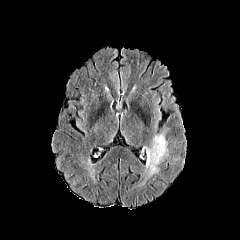
FLAIR magnetic resonance.
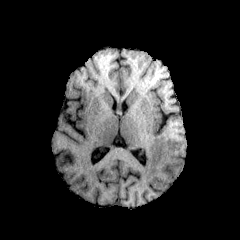
T1-weighted MR of the same slice.
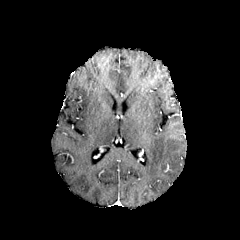
Post-contrast T1-weighted MRI of the same slice.
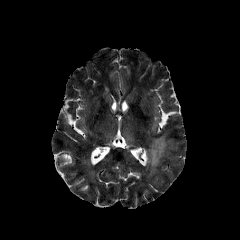
T2-weighted MR.
Head.
Segmented structures:
* edema: [x1=145, y1=135, x2=167, y2=175]